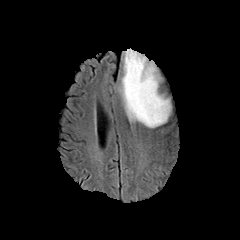
FLAIR magnetic resonance.
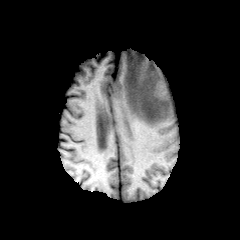
T1-weighted MRI.
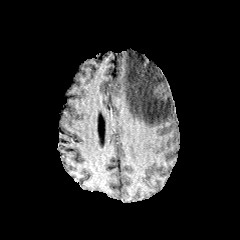
Post-contrast T1-weighted MRI.
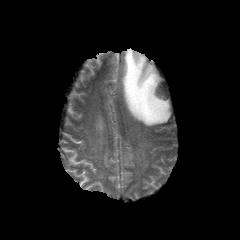
T2-weighted MRI of the same slice.
Brain
Edema — <box>120,48,170,128</box>.